FLAIR magnetic resonance.
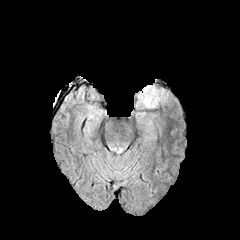
T1-weighted MRI.
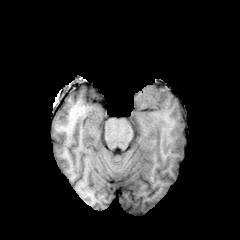
Post-contrast T1-weighted MR image.
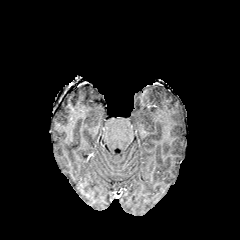
T2-weighted MR.
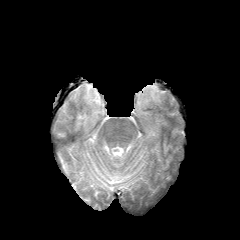
240x240 px
Edema: x1=143 y1=85 x2=159 y2=105.